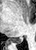
36x50, MR
posterior hippocampus: [8, 38, 23, 43]